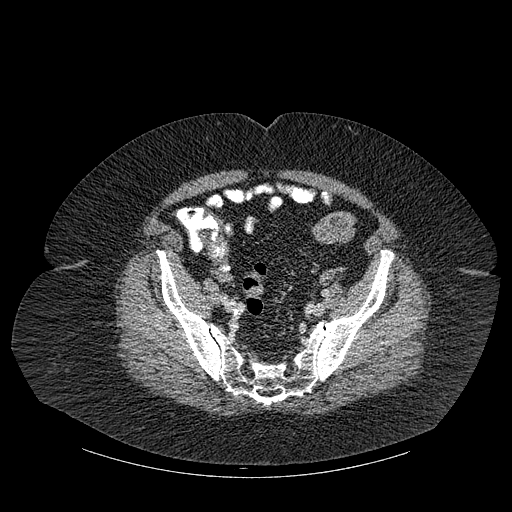
CT image | 512x512
bone:
  - (225,190,241,201)
  - (156,250,393,404)